CT image. Slice index 27. Image width 413 mm. 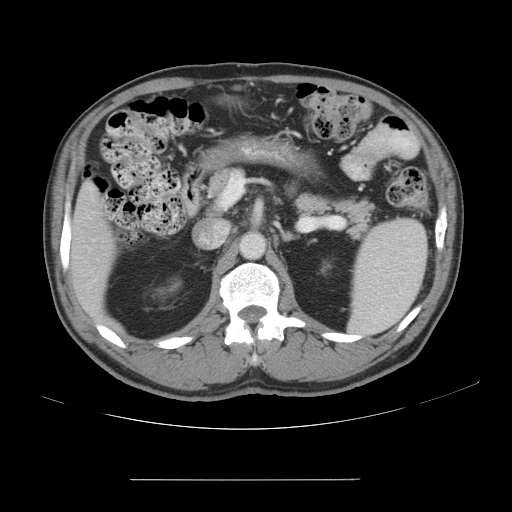

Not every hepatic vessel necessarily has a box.
Hepatic vessel — 92 212 95 212.